Brain. Field of view 240x240 mm.
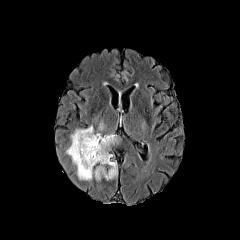
FLAIR magnetic resonance.
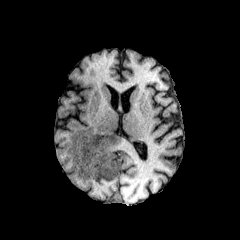
T1-weighted magnetic resonance of the same slice.
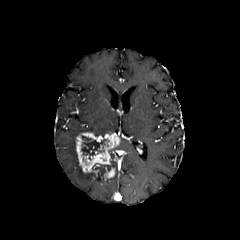
Same slice, post-contrast T1-weighted MRI.
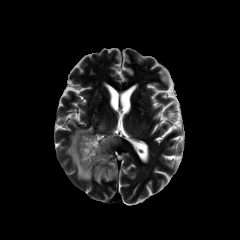
T2-weighted MR image.
{"non-enhancing_tumor_core": ["[81, 135, 106, 160]"], "enhancing_tumor": ["[76, 131, 119, 173]", "[104, 167, 115, 180]"], "edema": ["[109, 161, 117, 176]", "[66, 126, 107, 182]"]}